FLAIR MR image.
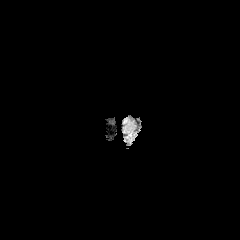
T1-weighted MR.
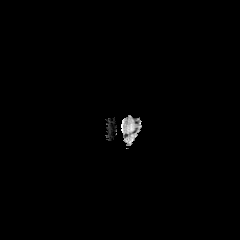
Post-contrast T1-weighted MRI.
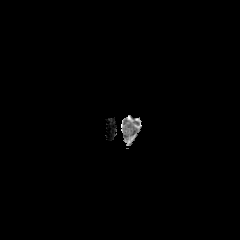
T2-weighted MR image.
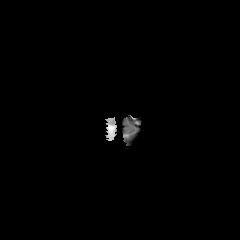
Head
edema: x1=124 y1=122 x2=135 y2=138